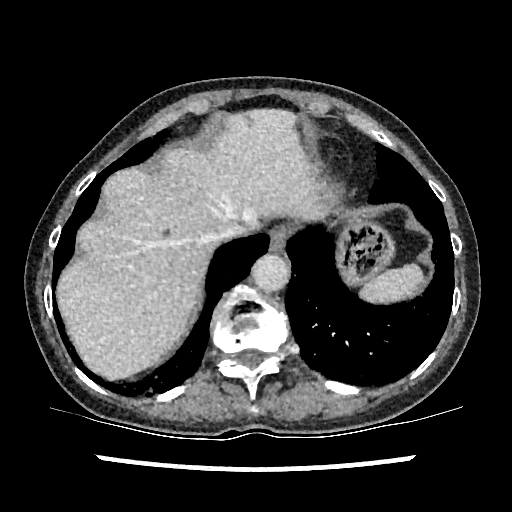
Computed tomography

<segmentation>
  <liver>(56,109,325,378)</liver>
  <hepatic_lesion>(163,227,171,234)</hepatic_lesion>
</segmentation>